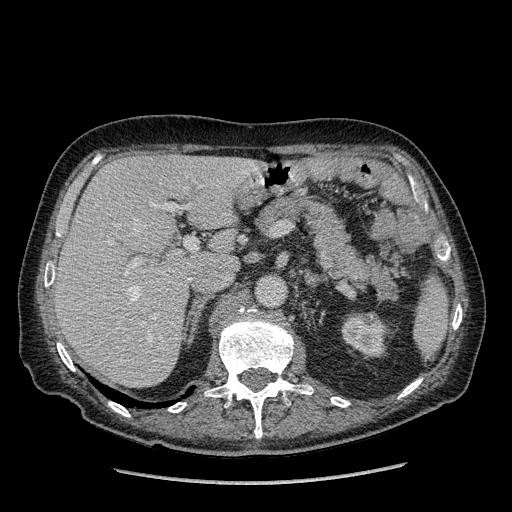

CT image
Liver: [x1=55, y1=154, x2=257, y2=387].
Kidney: [x1=342, y1=313, x2=386, y2=356].